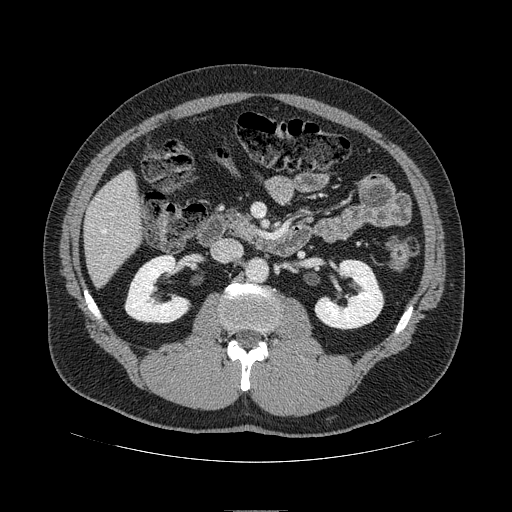 CT scan slice.

{"pancreas": ["[x1=229, y1=211, x2=254, y2=239]"]}